Slice 28/117 | Image size 512x512 | CT image
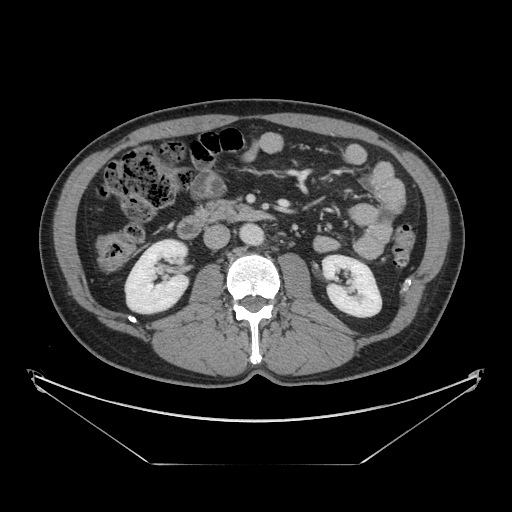
The pancreas is located at bbox(192, 199, 236, 223).